Slice index 30 | Abdomen | CT image
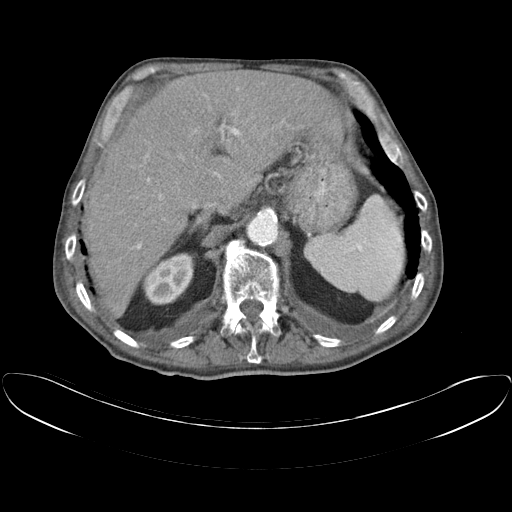
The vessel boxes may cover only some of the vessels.
hepatic vessel: <bbox>147, 178, 149, 181</bbox>, <bbox>208, 107, 211, 110</bbox>, <bbox>159, 194, 162, 199</bbox>, <bbox>237, 88, 238, 90</bbox>, <bbox>229, 127, 240, 135</bbox>, <bbox>196, 157, 198, 158</bbox>, <bbox>162, 218, 165, 220</bbox>, <bbox>216, 174, 219, 176</bbox>, <bbox>145, 156, 147, 158</bbox>, <bbox>227, 139, 230, 141</bbox>, <bbox>131, 243, 141, 248</bbox>